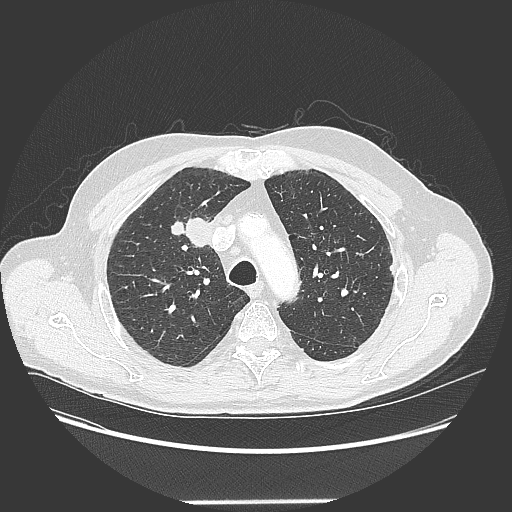
Thorax, CT slice, 512x512
Lung tumor — x1=171 y1=217 x2=211 y2=246.